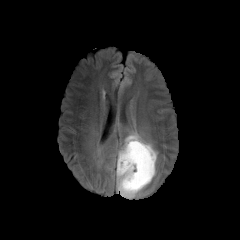
FLAIR MRI.
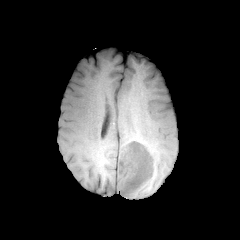
T1-weighted magnetic resonance.
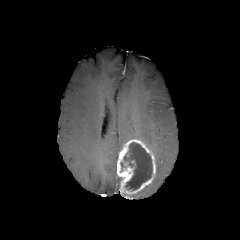
Post-contrast T1-weighted MR image.
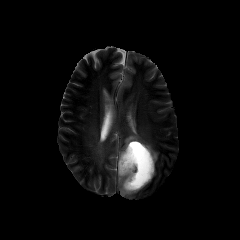
Same slice, T2-weighted MR.
Brain; Image size 240x240
The enhancing tumor is bounded by <box>117,139,156,197</box>. 3 edema regions are bounded by <box>114,169,119,190</box>, <box>123,125,158,163</box>, <box>112,141,123,167</box>. The non-enhancing tumor core lies within <box>124,142,152,189</box>.